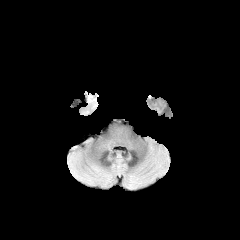
FLAIR magnetic resonance.
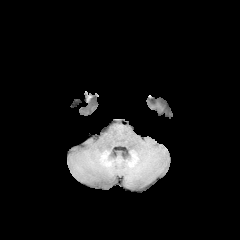
T1-weighted MRI.
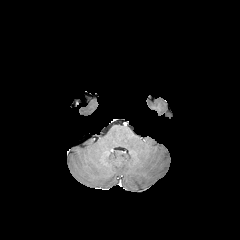
Post-contrast T1-weighted MR image of the same slice.
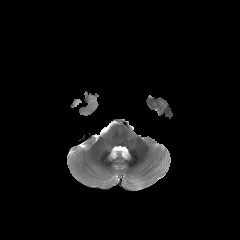
T2-weighted MR image.
240x240 px
edema:
  - [x1=88, y1=97, x2=96, y2=109]